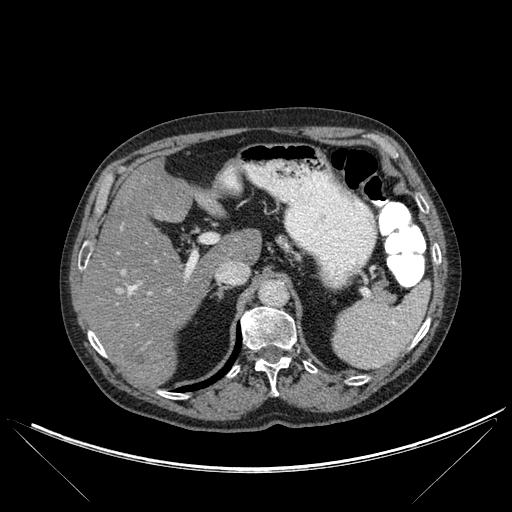 CT slice; Image size 512x512

Focal liver lesion: bbox(124, 343, 143, 362).
Lung: bbox(176, 327, 241, 391).
Bone: bbox(304, 361, 316, 372); bbox(255, 357, 290, 395); bbox(158, 391, 187, 399); bbox(347, 376, 368, 385); bbox(411, 319, 429, 346); bbox(417, 196, 428, 211); bbox(88, 331, 106, 356); bbox(227, 366, 239, 376); bbox(241, 307, 296, 349); bbox(432, 244, 440, 263).
Liver: bbox(85, 163, 261, 385); bbox(205, 202, 222, 216).